FLAIR magnetic resonance.
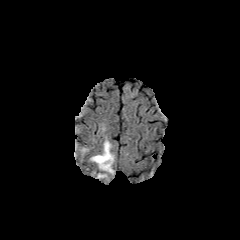
T1-weighted MR.
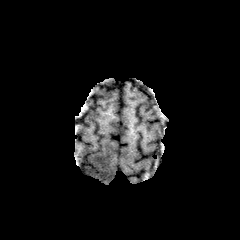
Post-contrast T1-weighted MRI.
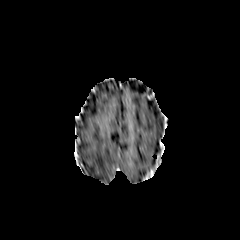
T2-weighted MR image.
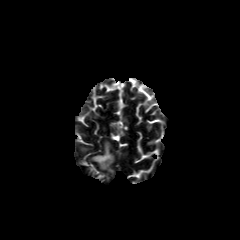
Brain, 240x240
Edema: l=90, t=141, r=114, b=173.